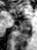
MRI slice
Segmented structures:
* posterior hippocampus: <bbox>15, 23, 31, 34</bbox>
* anterior hippocampus: <bbox>24, 18, 27, 18</bbox>, <bbox>18, 20, 29, 22</bbox>, <bbox>19, 15, 20, 16</bbox>